Slice index 383, Computed tomography 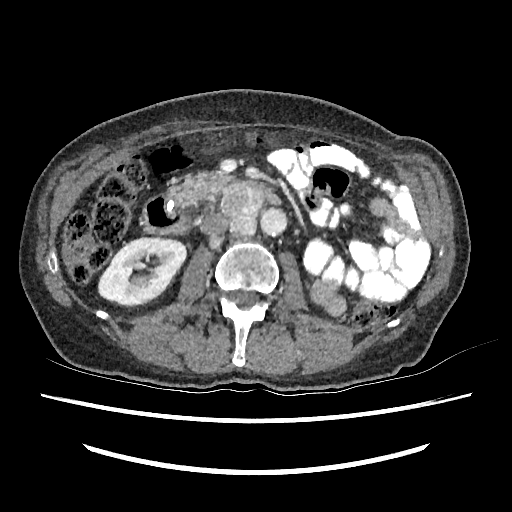

Kidney at [99, 238, 185, 304].